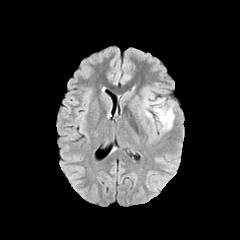
FLAIR MR image.
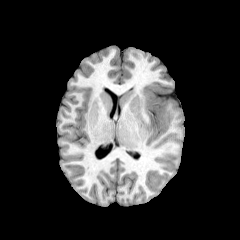
T1-weighted MRI.
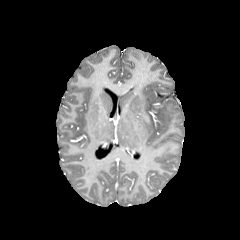
Post-contrast T1-weighted MR image.
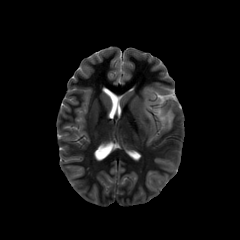
T2-weighted MRI of the same slice.
Image size 240x240 | Head
Edema at {"x1": 139, "y1": 88, "x2": 174, "y2": 131}.